Image width 240 mm. Brain. Slice 75/155.
FLAIR MR image.
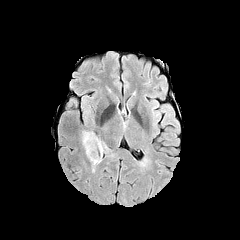
T1-weighted MRI.
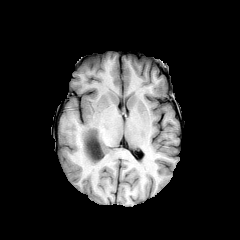
Post-contrast T1-weighted MR.
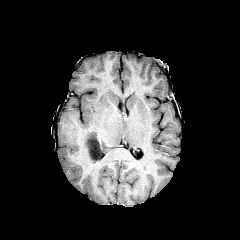
T2-weighted MR image.
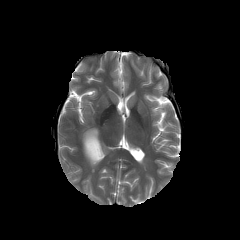
Edema: [82, 128, 109, 172].
Non-enhancing tumor core: [86, 136, 103, 159].